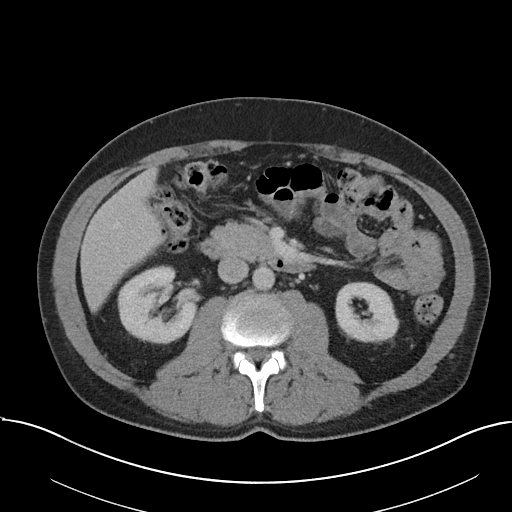 Computed tomography.

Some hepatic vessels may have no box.
Hepatic vessel at region(113, 221, 119, 227).